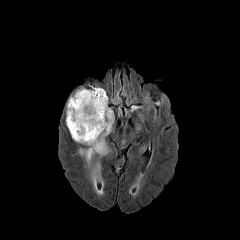
FLAIR magnetic resonance.
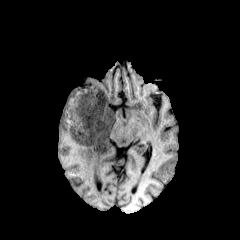
Same slice, T1-weighted MRI.
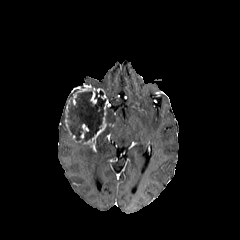
Same slice, post-contrast T1-weighted MRI.
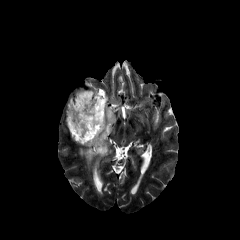
T2-weighted MRI.
240x240 px. Head.
Edema — x1=81, y1=108, x2=114, y2=161.
Non-enhancing tumor core — x1=64, y1=90, x2=104, y2=141.
Enhancing tumor — x1=65, y1=83, x2=110, y2=150.